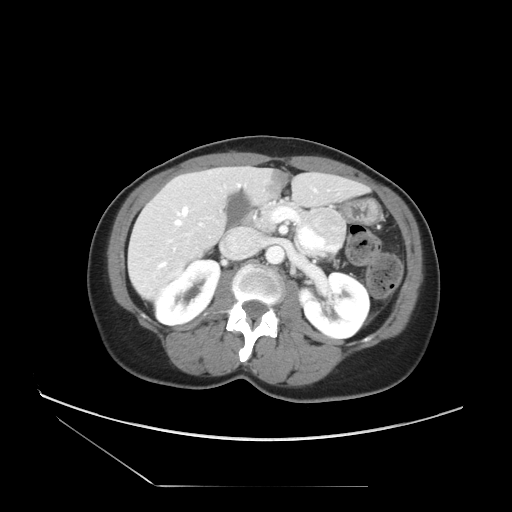 512x512; CT image; Abdomen
The pancreatic tumor is at x1=296, y1=207, x2=346, y2=258. The pancreas is at x1=252, y1=199, x2=307, y2=232.